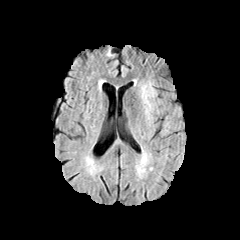
FLAIR MRI.
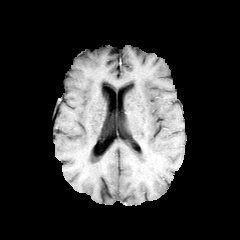
Same slice, T1-weighted MR.
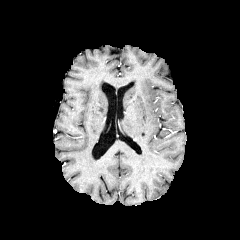
Post-contrast T1-weighted MR of the same slice.
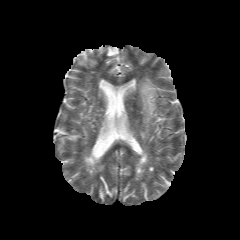
T2-weighted MR image.
Head
Edema = 141 81 156 123.